Slice 52/109; MR image
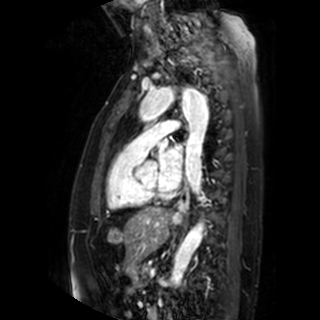 The left atrium lies within (left=159, top=144, right=182, bottom=190).